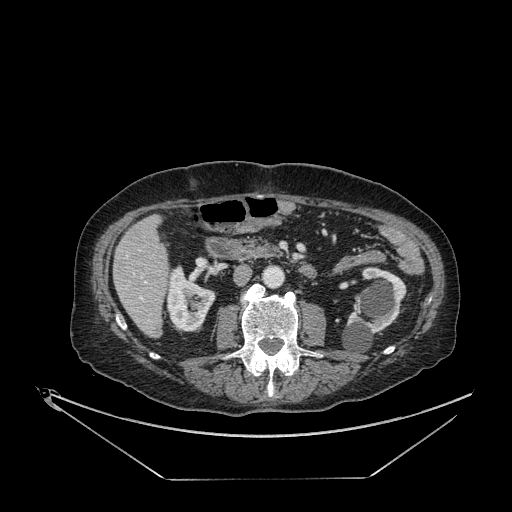

CT. Image size 512x512. kidney: rect(348, 267, 405, 332); rect(167, 267, 214, 330) | liver: rect(113, 217, 168, 337)